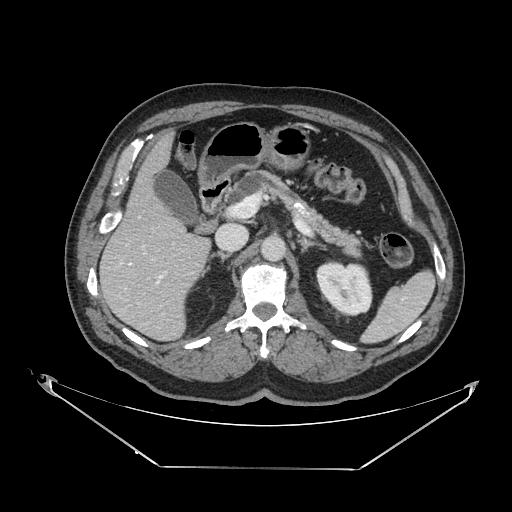

CT slice, Image size 512x512
The pancreas lies within [221, 169, 364, 260]. The pancreatic tumor lies within [233, 174, 263, 200].